CT slice. 512x512. 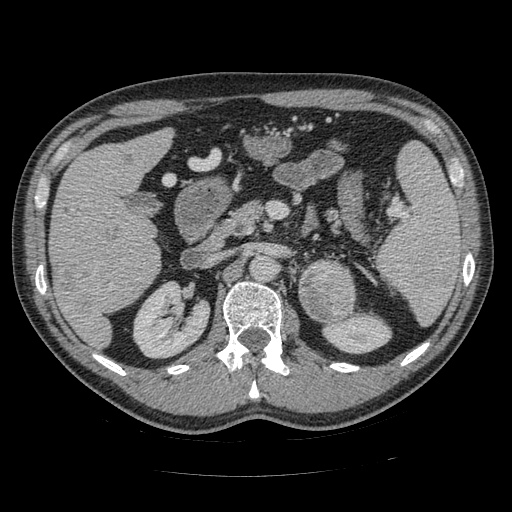

The pancreatic tumor is located at 300:260:355:322. The pancreas is located at 227:202:261:234.